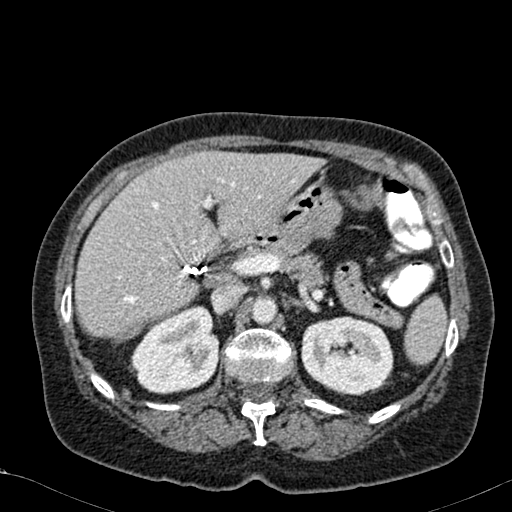
Liver. CT slice. 512x512 px.

Liver: region(76, 152, 326, 342).
Kidney: region(132, 306, 218, 393); region(302, 317, 392, 394).